MR image. 38x50 px.

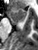

The anterior hippocampus appears at [7, 7, 26, 22].